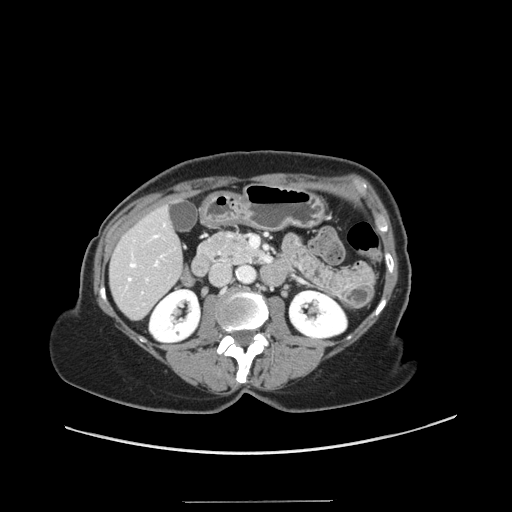 Abdomen. CT image. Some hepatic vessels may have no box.
- hepatic vessel: bbox(155, 257, 158, 264); bbox(154, 235, 157, 237); bbox(129, 278, 130, 280); bbox(164, 224, 165, 225); bbox(131, 261, 135, 266)